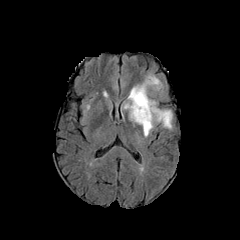
FLAIR magnetic resonance.
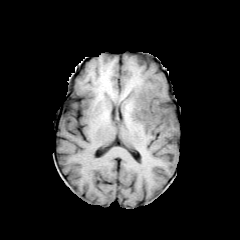
T1-weighted magnetic resonance of the same slice.
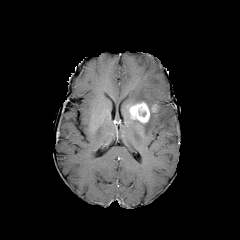
Post-contrast T1-weighted magnetic resonance.
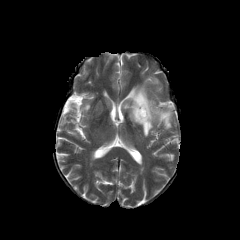
Same slice, T2-weighted MRI.
240x240 px.
Non-enhancing tumor core: (139, 107, 145, 117).
Edema: (124, 76, 161, 108), (132, 107, 172, 136).
Enhancing tumor: (129, 102, 149, 123).